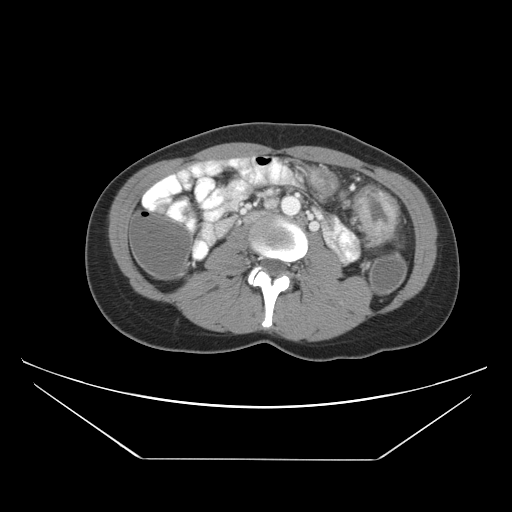

CT slice
colon tumor: [352, 187, 398, 249]